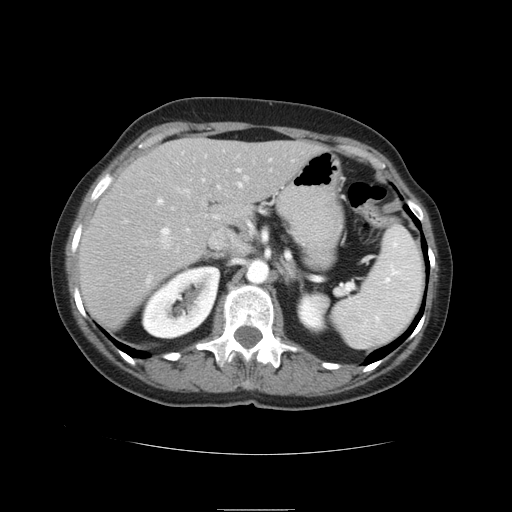
Image size 512x512; CT scan slice; Abdomen
- spleen: (x1=333, y1=227, x2=424, y2=349)